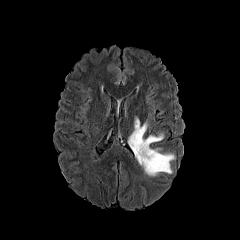
FLAIR MRI.
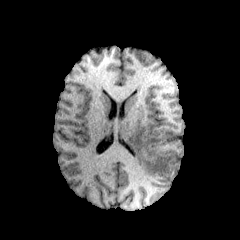
T1-weighted MRI.
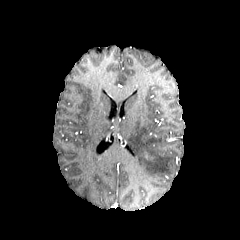
Same slice, post-contrast T1-weighted MRI.
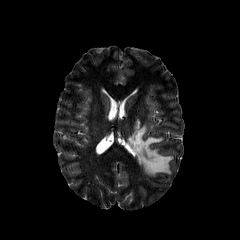
T2-weighted MR of the same slice.
Brain
Edema — x1=127 y1=119 x2=173 y2=176.